Slice 14 of 15 | Pelvis
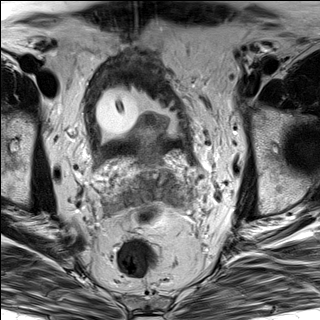
T2-weighted MR image.
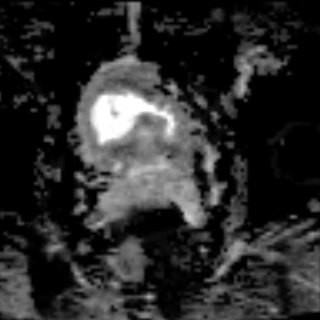
ADC MRI.
Annotated regions:
• prostate transition zone: x1=136 y1=115 x2=165 y2=151